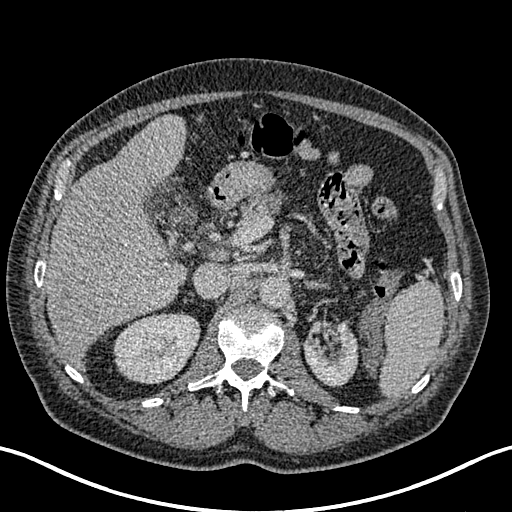
Liver, CT scan slice

kidney: <box>115,315,199,382</box>, <box>304,323,356,385</box> | liver: <box>46,116,186,369</box> | liver lesion: <box>54,284,85,319</box>, <box>87,309,98,320</box>